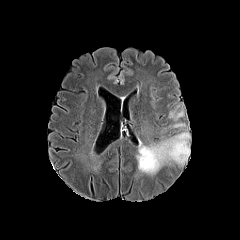
FLAIR MRI.
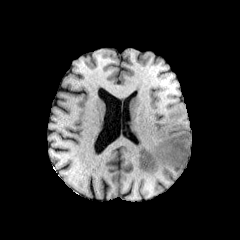
T1-weighted MRI.
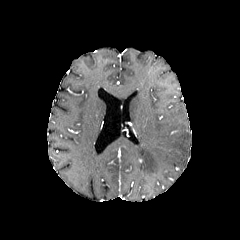
Same slice, post-contrast T1-weighted MR.
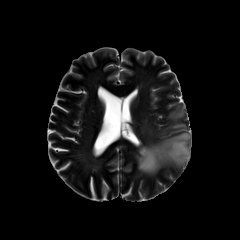
T2-weighted MRI.
Brain
edema:
  - x1=137, y1=133, x2=190, y2=172